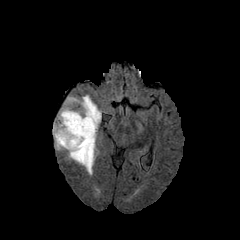
FLAIR MRI.
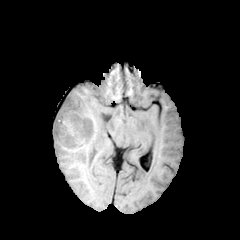
T1-weighted MRI of the same slice.
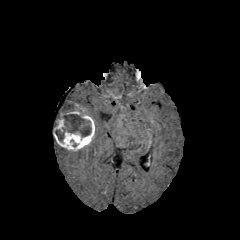
Post-contrast T1-weighted MR image.
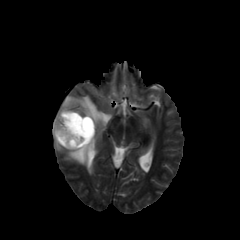
T2-weighted magnetic resonance of the same slice.
Brain
The enhancing tumor lies within bbox(53, 103, 94, 150). The edema is located at bbox(54, 94, 102, 175). The non-enhancing tumor core is bounded by bbox(55, 100, 91, 143).